CT; Field of view 350 mm wide, 2.00 mm slice spacing; Abdomen 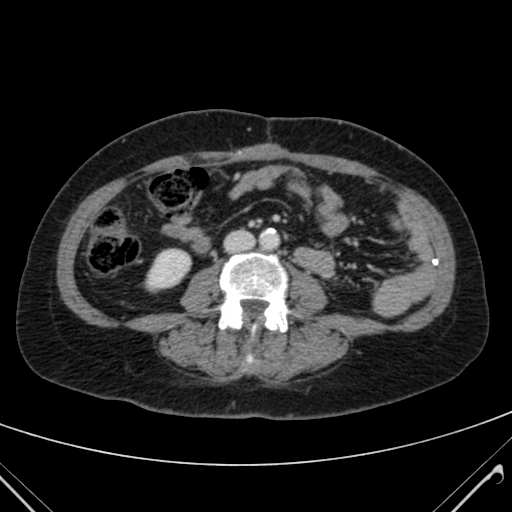 The kidney appears at (left=148, top=250, right=189, bottom=287).